FLAIR magnetic resonance.
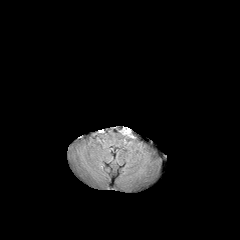
T1-weighted MRI.
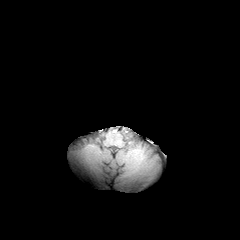
Post-contrast T1-weighted MRI.
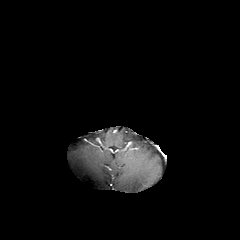
T2-weighted MR.
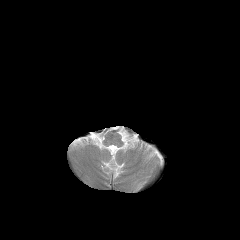
Head.
Edema: (left=122, top=131, right=133, bottom=141).